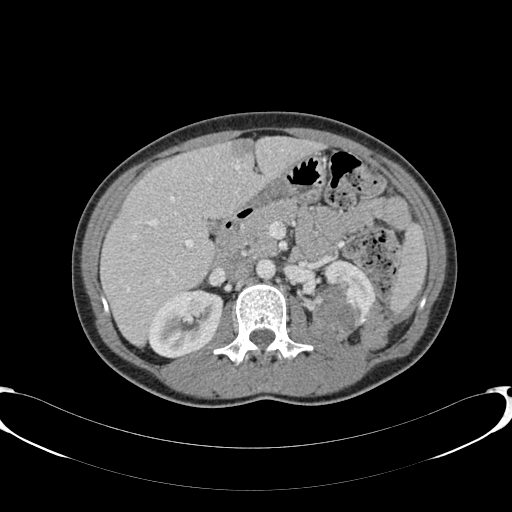

Liver. Image size 512x512. CT scan slice.

Liver — region(102, 137, 326, 345).
Kidney — region(149, 291, 221, 356); region(311, 261, 374, 349).
Hepatic lesion — region(232, 139, 252, 156).